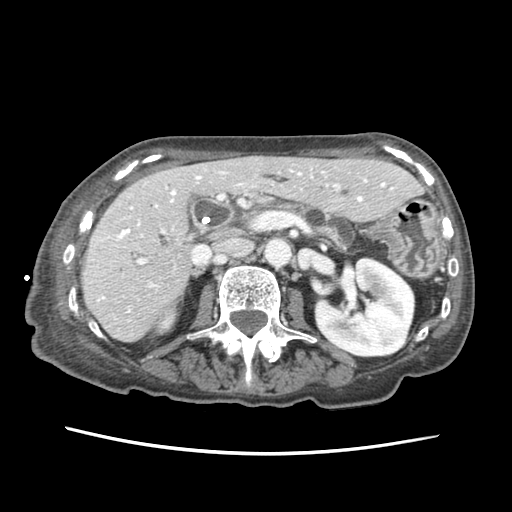

CT scan slice, Abdomen
pancreas:
  - [257,201,353,249]